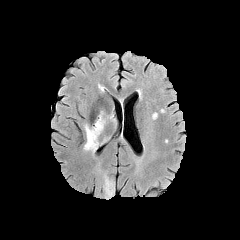
FLAIR magnetic resonance.
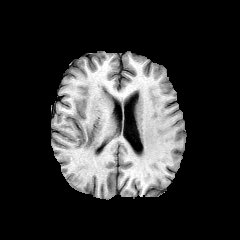
T1-weighted MR image.
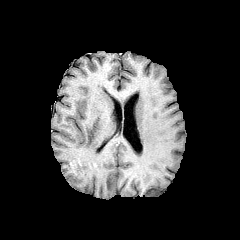
Post-contrast T1-weighted MR of the same slice.
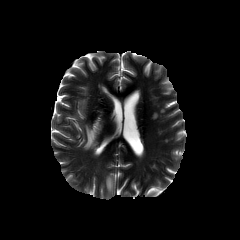
Same slice, T2-weighted magnetic resonance.
* edema: (x1=83, y1=112, x2=105, y2=151)